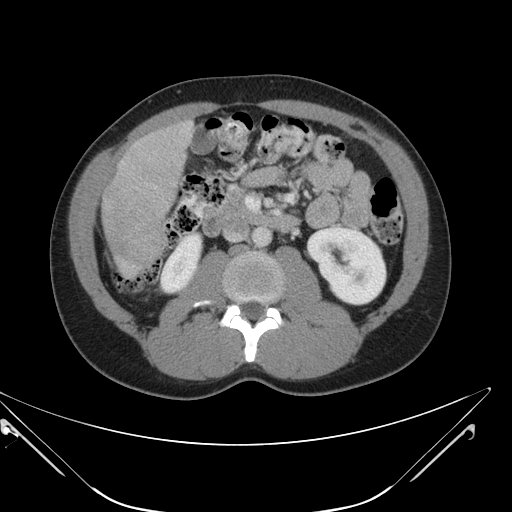
Abdomen; CT
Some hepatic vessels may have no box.
liver_tumor:
  - (left=104, top=210, right=163, bottom=266)